Slice 76/96. CT scan slice. 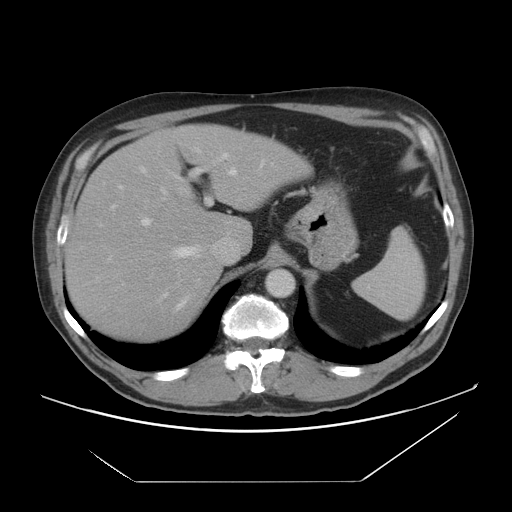 liver: [x1=63, y1=124, x2=311, y2=341]